MRI slice. Slice index 87.
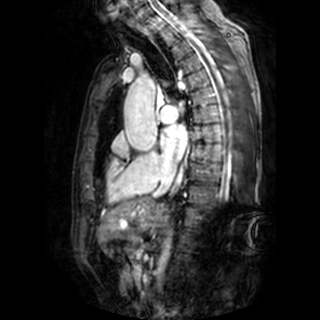

The left atrium appears at 160:124:186:160.